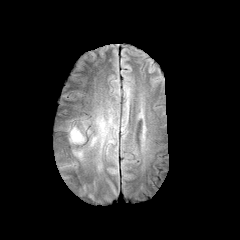
FLAIR MRI.
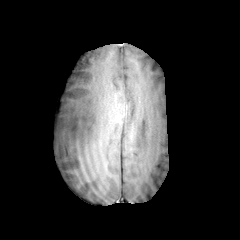
T1-weighted MR of the same slice.
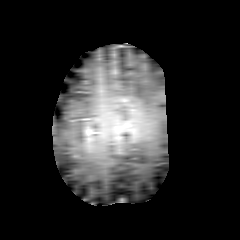
Post-contrast T1-weighted MR image.
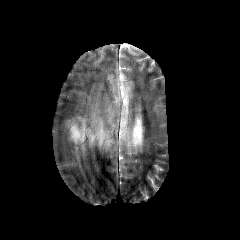
T2-weighted magnetic resonance.
Image size 240x240, Head
2 edema regions are located at (x1=83, y1=124, x2=91, y2=137), (x1=71, y1=126, x2=83, y2=141).